Slice 43 of 65 | Liver | CT slice | Field of view 381 mm wide, 2.50 mm slice spacing

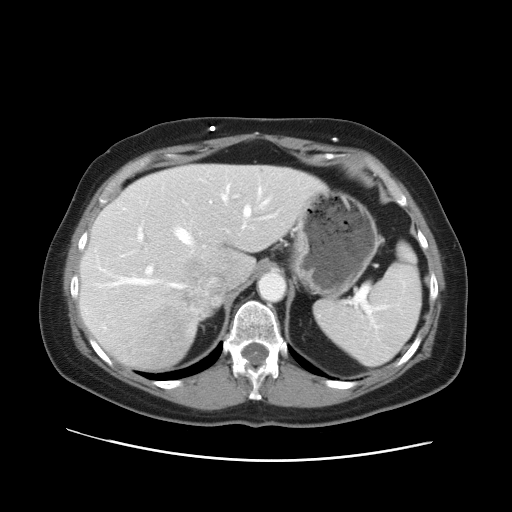 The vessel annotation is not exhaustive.
{
  "hepatic_vessel": [
    "box=[109, 266, 157, 286]",
    "box=[123, 252, 132, 255]",
    "box=[173, 226, 193, 246]",
    "box=[259, 194, 266, 208]",
    "box=[137, 224, 141, 238]",
    "box=[260, 213, 276, 219]",
    "box=[168, 283, 177, 287]",
    "box=[258, 184, 260, 187]",
    "box=[243, 204, 252, 228]"
  ],
  "liver_tumor": [
    "box=[178, 260, 208, 310]"
  ]
}